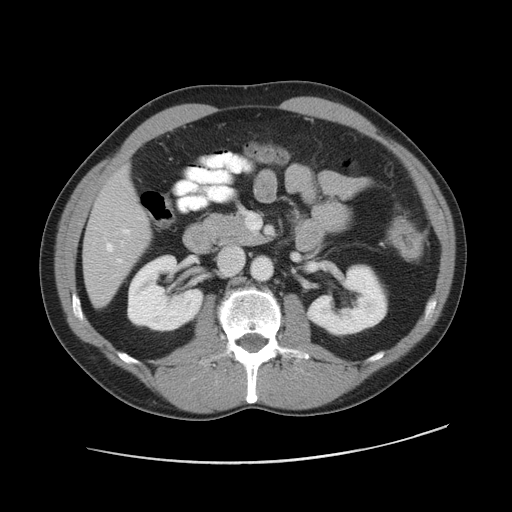

CT scan slice
{
  "colon_tumor": [
    "[392, 220, 422, 262]"
  ]
}